CT image, Slice 25/689 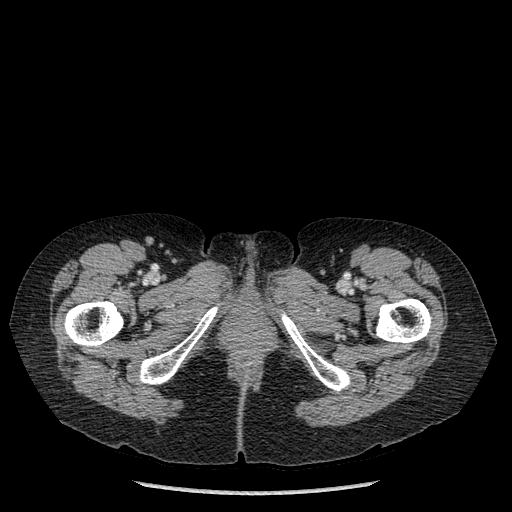 Bone at rect(376, 298, 431, 345); rect(61, 300, 123, 347); rect(139, 306, 218, 384); rect(280, 311, 350, 391).